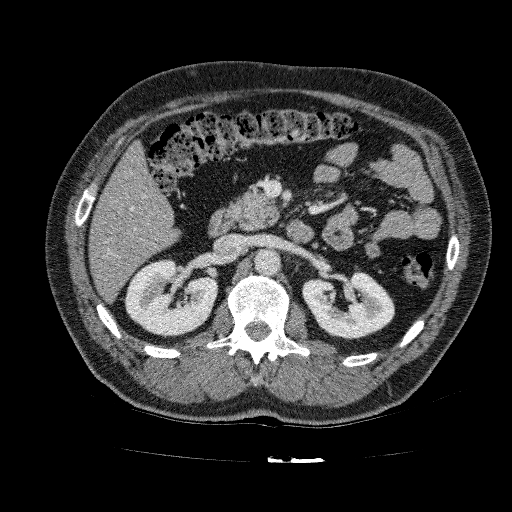

CT, Liver

Liver at [89,141,182,301].
Kidney at [126,260,217,334], [303,273,393,337].